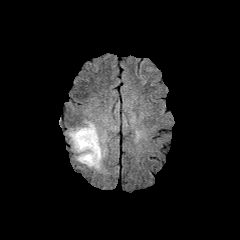
FLAIR MRI.
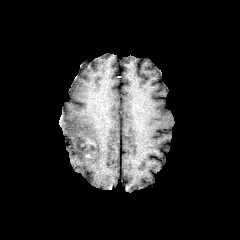
T1-weighted MR image.
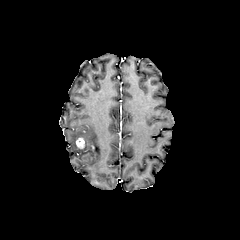
Post-contrast T1-weighted magnetic resonance of the same slice.
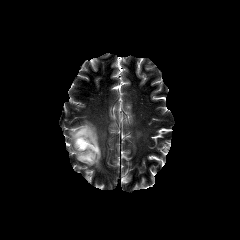
T2-weighted MRI.
Brain
The non-enhancing tumor core lies within bbox(77, 140, 95, 151). 2 edema regions are located at bbox(68, 118, 105, 171); bbox(108, 120, 117, 131). The enhancing tumor is bounded by bbox(76, 137, 85, 149).